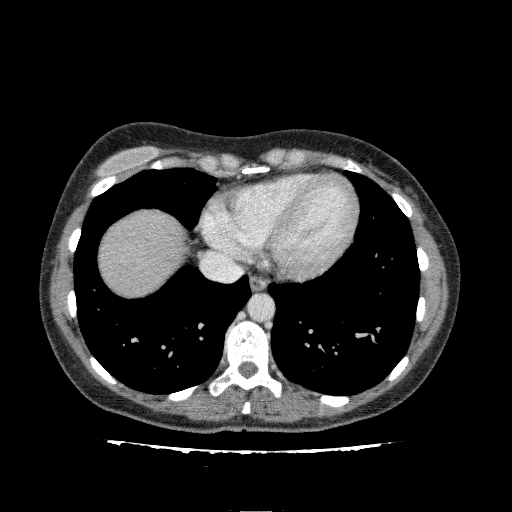 CT image
The liver is bounded by [99,209,181,297].